Slice 649 of 687, CT slice, Brain 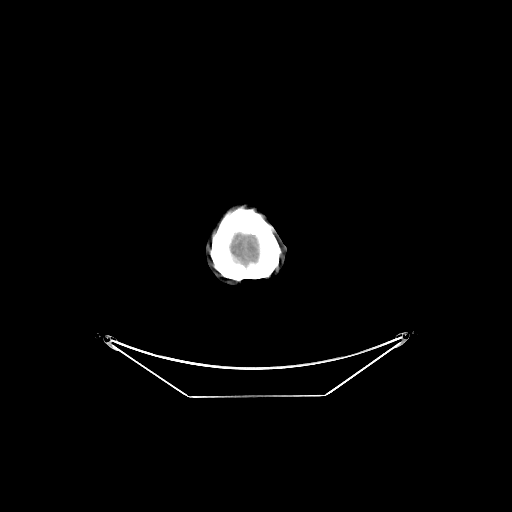

The brain is bounded by x1=231, y1=235, x2=257, y2=260.